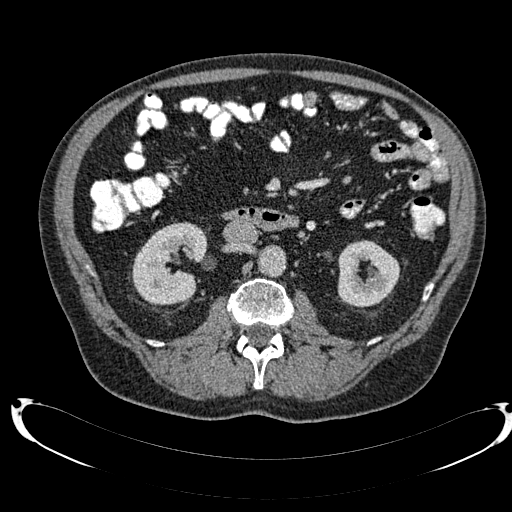 Image size 512x512; CT slice
2 kidney regions are located at x1=132 y1=222 x2=206 y2=304, x1=338 y1=240 x2=399 y2=307.